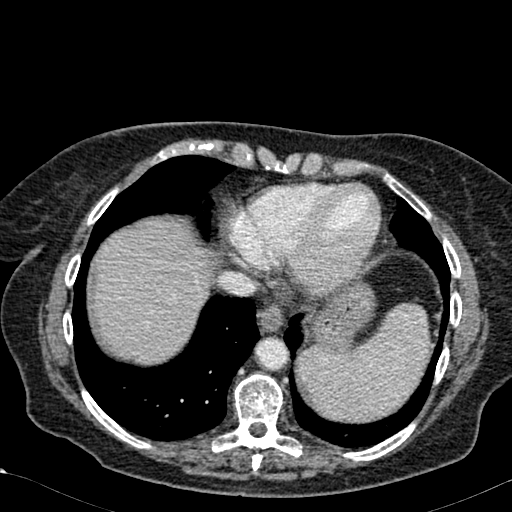 Computed tomography; 512x512
Liver at bbox(94, 220, 208, 363).